CT slice

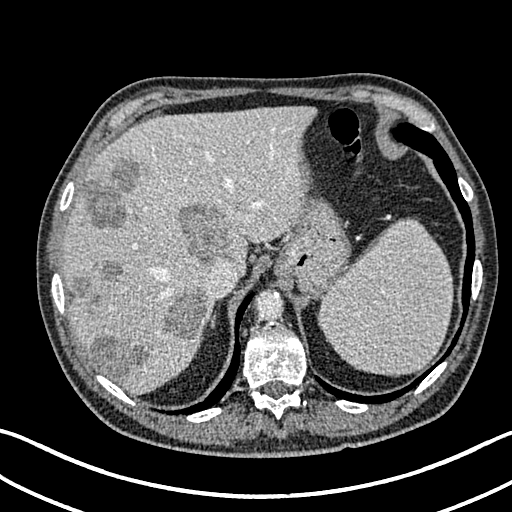
Findings:
* liver lesion: {"x1": 102, "y1": 260, "x2": 124, "y2": 281}, {"x1": 112, "y1": 158, "x2": 149, "y2": 190}, {"x1": 89, "y1": 333, "x2": 148, "y2": 379}, {"x1": 92, "y1": 295, "x2": 102, "y2": 304}, {"x1": 178, "y1": 203, "x2": 230, "y2": 263}, {"x1": 163, "y1": 291, "x2": 208, "y2": 340}, {"x1": 84, "y1": 179, "x2": 126, "y2": 230}, {"x1": 72, "y1": 276, "x2": 89, "y2": 297}
* liver: {"x1": 64, "y1": 107, "x2": 317, "y2": 394}